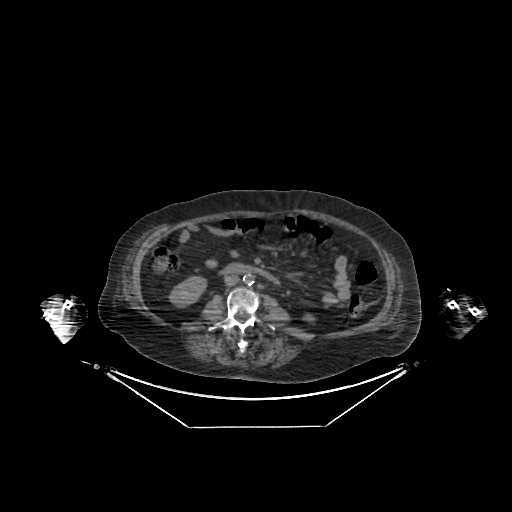

Computed tomography

Kidney at left=168, top=276, right=206, bottom=307; left=303, top=314, right=315, bottom=320.